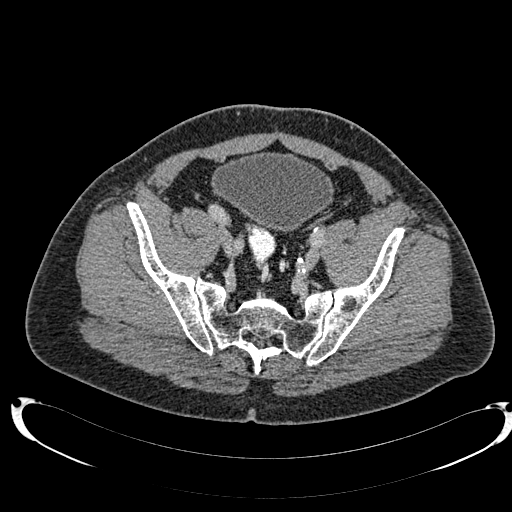 CT scan slice | Pelvis
urinary_bladder:
  - [212, 152, 332, 231]